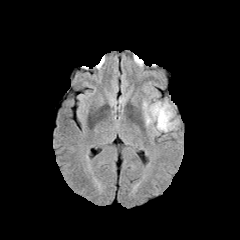
FLAIR MR.
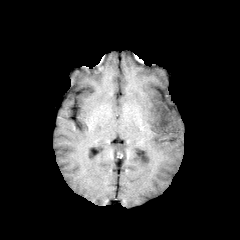
T1-weighted MR image.
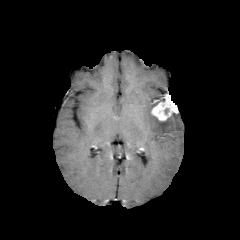
Post-contrast T1-weighted MR image.
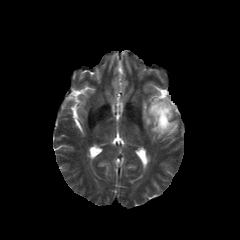
T2-weighted MR.
Brain; 240x240
The edema appears at [145, 113, 178, 133]. The enhancing tumor is bounded by [150, 94, 177, 121].